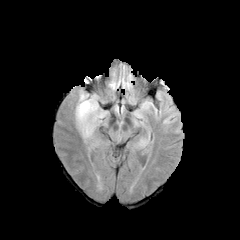
FLAIR magnetic resonance.
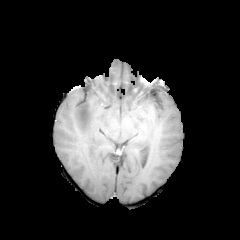
T1-weighted MR.
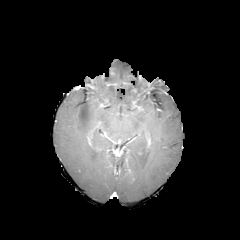
Post-contrast T1-weighted MR.
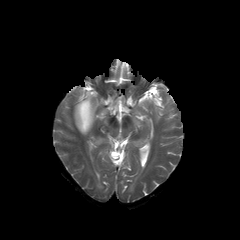
T2-weighted MRI.
240x240 px; Brain
<segmentation>
  <edema>141,98,149,108; 74,91,105,138</edema>
</segmentation>